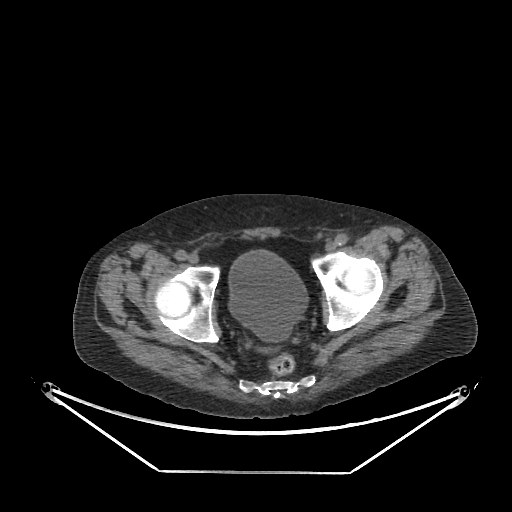

CT slice, 512x512

urinary bladder: region(228, 249, 308, 342)